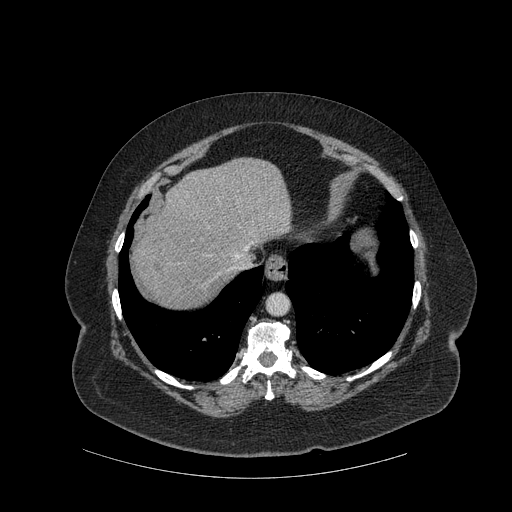 CT image.
<segmentation>
  <liver>134, 158, 291, 309</liver>
  <focal_liver_lesion>154, 261, 163, 274</focal_liver_lesion>
  <lung>285, 192, 413, 374; 118, 196, 263, 380</lung>
  <bone>265, 381, 273, 399; 302, 367, 325, 379; 115, 237, 123, 251; 155, 370, 192, 388; 112, 289, 121, 318; 347, 352, 391, 380; 412, 282, 420, 307; 220, 322, 295, 383; 410, 230, 417, 247</bone>
</segmentation>